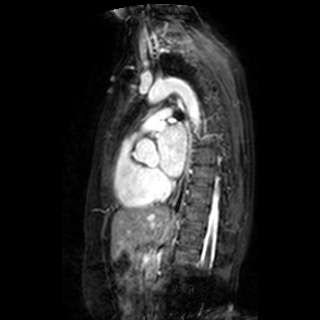
MRI slice; Heart
Annotated regions:
* left atrium: [158, 126, 185, 175]